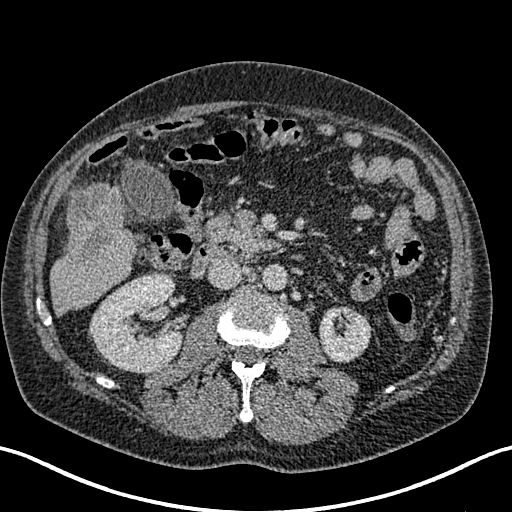 512x512 | Computed tomography | Liver

The liver lesion appears at 68:188:117:260. 2 kidney regions are bounded by 320:308:369:360, 91:275:181:372. The liver appears at 49:183:134:314.